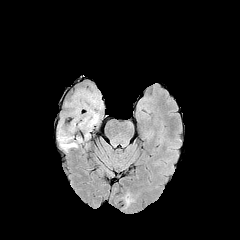
FLAIR magnetic resonance.
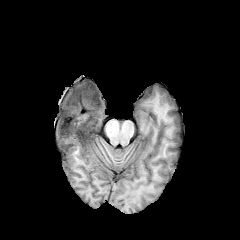
T1-weighted MR image of the same slice.
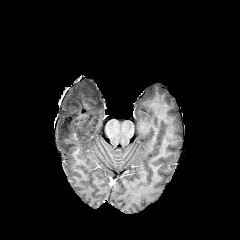
Same slice, post-contrast T1-weighted MR.
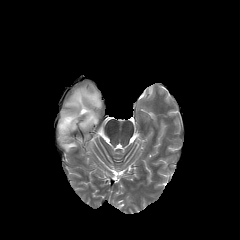
Same slice, T2-weighted MR.
Brain
- non-enhancing tumor core: x1=70 y1=89 x2=100 y2=111
- edema: x1=57 y1=86 x2=102 y2=151